512x512 | CT
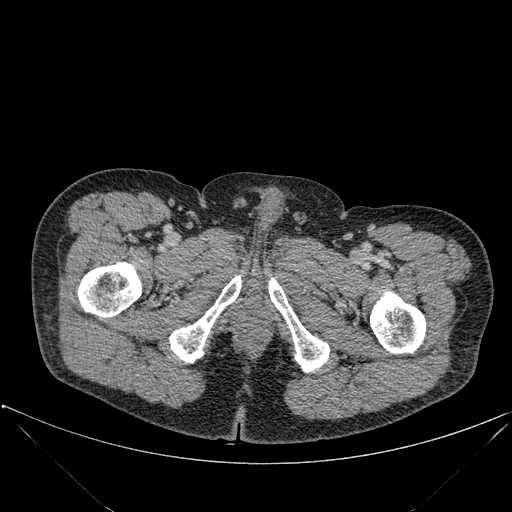

Bone = [370,291,425,353], [269,277,329,372], [169,275,241,362], [78,262,141,317].